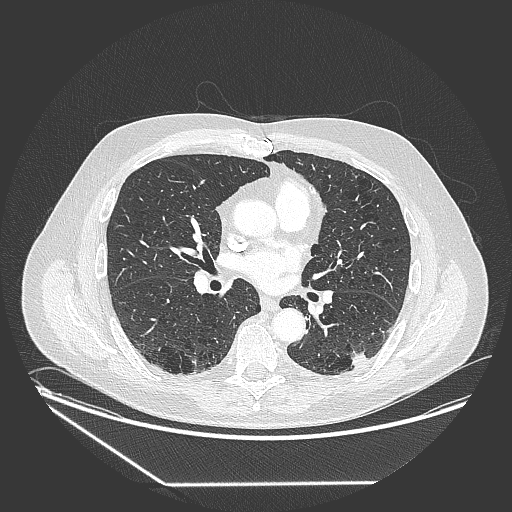

CT slice
The lung tumor is bounded by box=[350, 351, 370, 368].